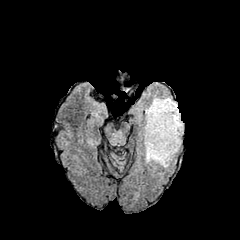
FLAIR magnetic resonance.
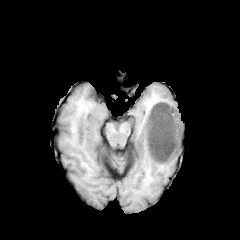
T1-weighted MRI.
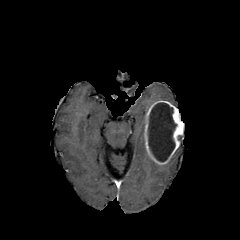
Same slice, post-contrast T1-weighted MR.
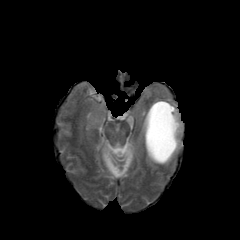
T2-weighted MRI of the same slice.
Head
Findings:
- enhancing tumor: left=143, top=100, right=183, bottom=164
- non-enhancing tumor core: left=148, top=103, right=175, bottom=161
- edema: left=152, top=95, right=177, bottom=107; left=139, top=108, right=147, bottom=147; left=145, top=148, right=153, bottom=165